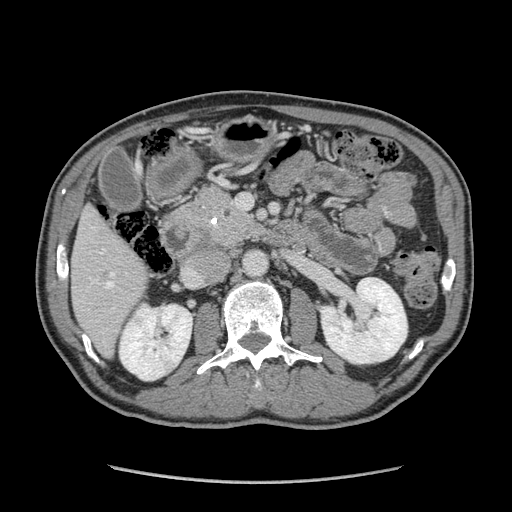
CT image. 512x512. Pancreas: bounding box 177 183 260 249.